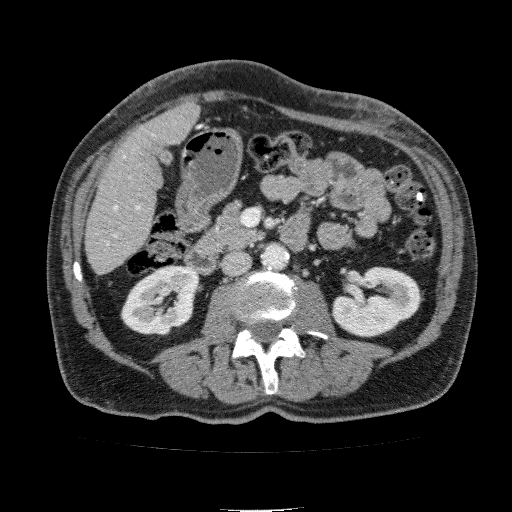
Computed tomography | Abdomen | 512x512 px
The liver appears at [87,104,198,271]. 2 kidney regions are bounded by [122,266,197,333], [333,268,419,335].